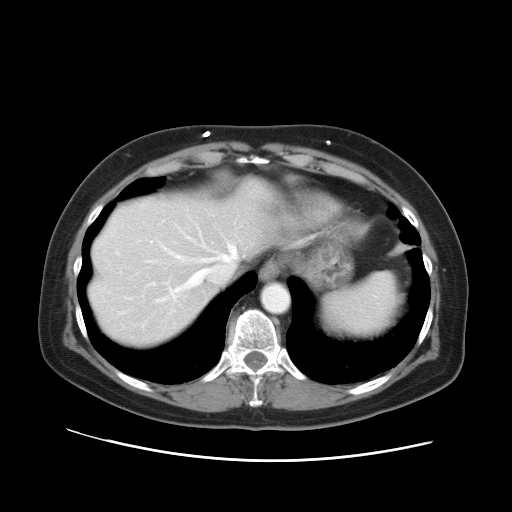

Computed tomography. Liver.
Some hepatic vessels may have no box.
Hepatic vessel: (left=155, top=242, right=237, bottom=302), (left=175, top=255, right=193, bottom=262).